512x512 px; Liver; CT

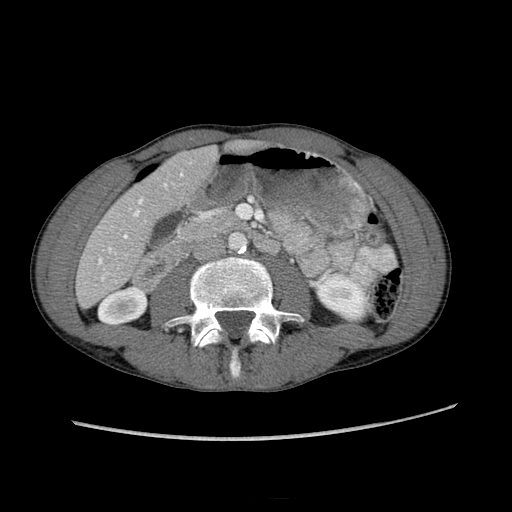

The liver is located at (79, 145, 216, 298). 2 kidney regions are located at (98, 288, 146, 323), (316, 274, 366, 318).